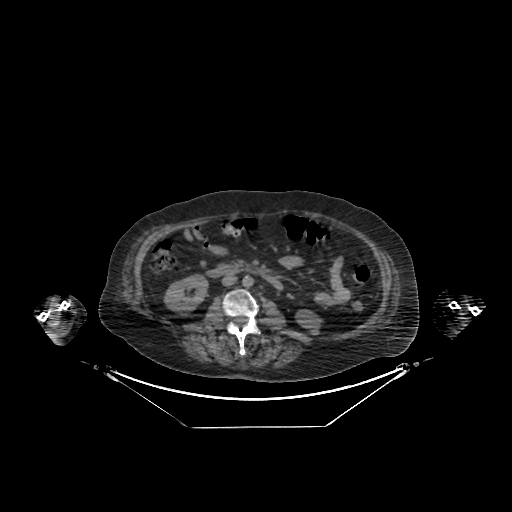
Computed tomography. 512x512.

kidney: <bbox>164, 274, 208, 312</bbox>, <bbox>295, 310, 321, 334</bbox>